Field of view 403 mm wide, 0.70 mm slice spacing. Computed tomography.

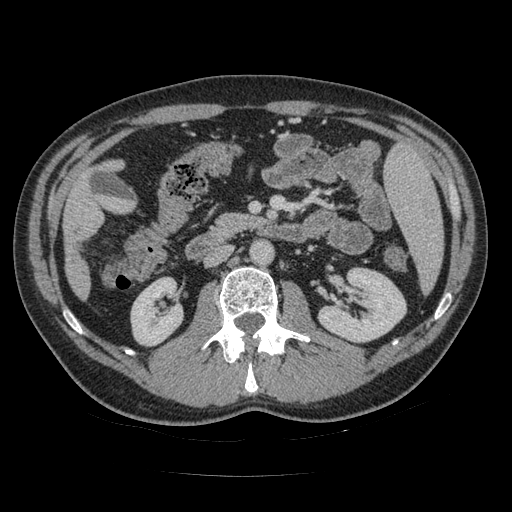

pancreas:
  - <box>215,214,264,237</box>